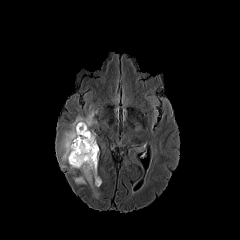
FLAIR MR.
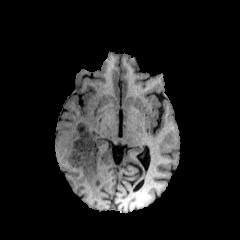
Same slice, T1-weighted MR image.
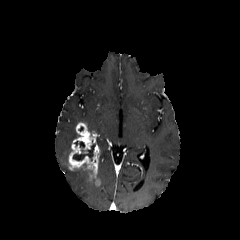
Post-contrast T1-weighted MR of the same slice.
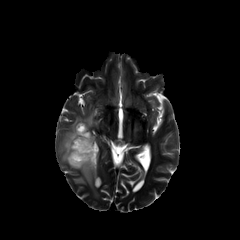
T2-weighted MR image of the same slice.
Brain; 240x240 px
2 edema regions are bounded by (x1=58, y1=102, x2=99, y2=168), (x1=71, y1=168, x2=96, y2=188). The enhancing tumor lies within (x1=67, y1=122, x2=100, y2=186). The non-enhancing tumor core appears at (x1=73, y1=144, x2=94, y2=160).